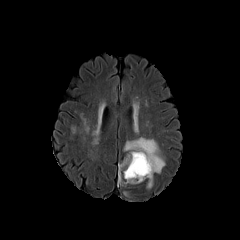
FLAIR MR.
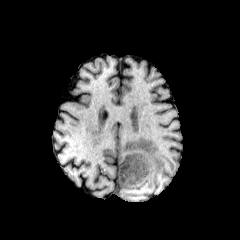
T1-weighted MR image of the same slice.
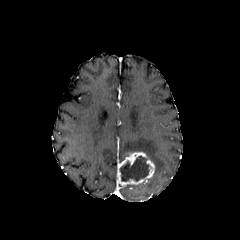
Post-contrast T1-weighted MR image.
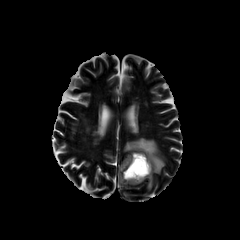
T2-weighted magnetic resonance.
Head.
The non-enhancing tumor core appears at rect(120, 155, 149, 182). The edema is at rect(123, 137, 165, 173). The enhancing tumor lies within rect(117, 151, 154, 186).